Image size 512x512. Computed tomography.

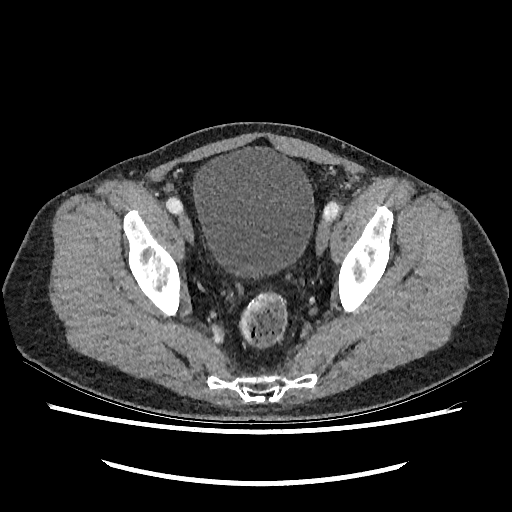
Urinary bladder at bbox=[193, 146, 314, 279].